Image width 389 mm; CT slice; Slice 29 of 45; Liver; Image size 512x512
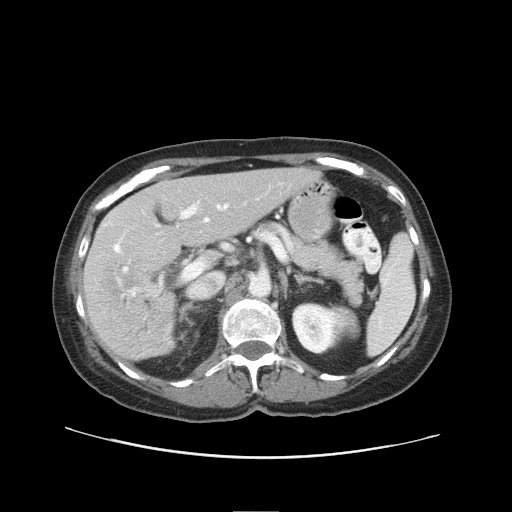 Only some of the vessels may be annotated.
5 hepatic vessel regions are bounded by region(180, 202, 199, 218); region(217, 205, 227, 210); region(204, 218, 208, 221); region(114, 245, 120, 251); region(180, 256, 208, 282). The liver tumor is at region(101, 259, 169, 331).